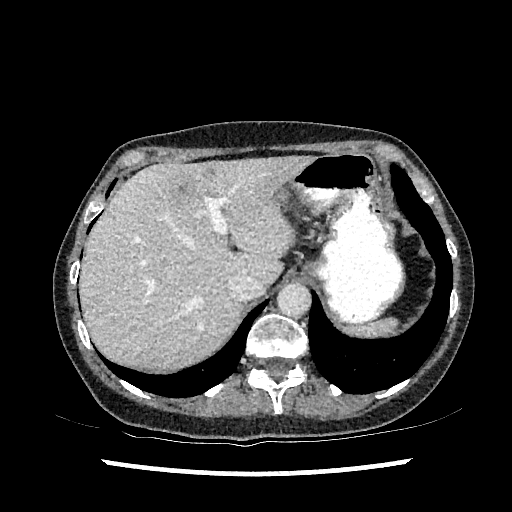
CT image
<segmentation>
  <hepatic_lesion>{"x1": 83, "y1": 302, "x2": 95, "y2": 311}, {"x1": 206, "y1": 168, "x2": 215, "y2": 174}, {"x1": 170, "y1": 175, "x2": 195, "y2": 204}</hepatic_lesion>
  <liver>{"x1": 80, "y1": 157, "x2": 313, "y2": 369}</liver>
</segmentation>